FLAIR MR.
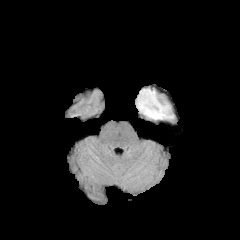
T1-weighted magnetic resonance.
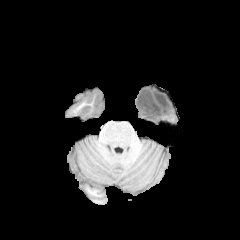
Post-contrast T1-weighted magnetic resonance.
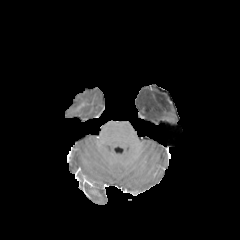
T2-weighted magnetic resonance.
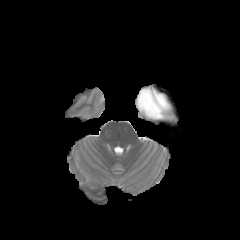
Head
Annotated regions:
• edema: left=139, top=105, right=174, bottom=121
• non-enhancing tumor core: left=136, top=88, right=169, bottom=118